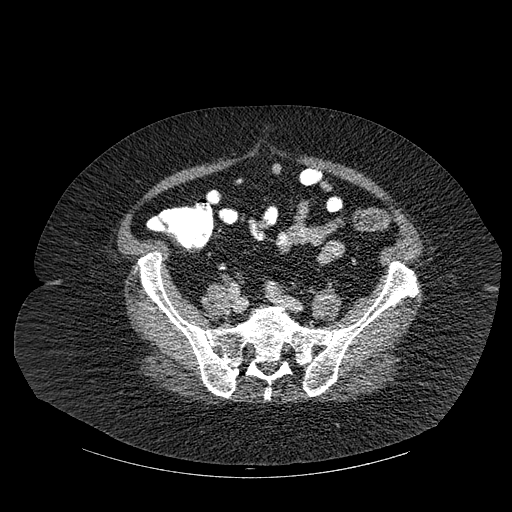
512x512 px; CT scan slice
Bone — box=[138, 252, 418, 397]; box=[264, 387, 271, 399].